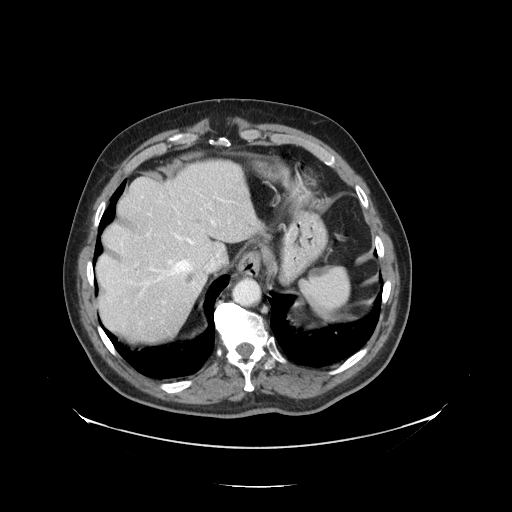

CT image, Image size 512x512, Abdomen
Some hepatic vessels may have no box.
Hepatic vessel: bounding box (146, 231, 151, 236), (222, 258, 226, 261), (164, 302, 165, 303), (206, 204, 211, 209), (150, 269, 157, 271), (161, 271, 165, 272), (214, 196, 227, 202), (217, 251, 220, 256), (168, 261, 171, 263), (184, 269, 191, 274), (212, 220, 214, 225), (195, 277, 206, 296), (207, 261, 214, 269), (189, 239, 193, 243).